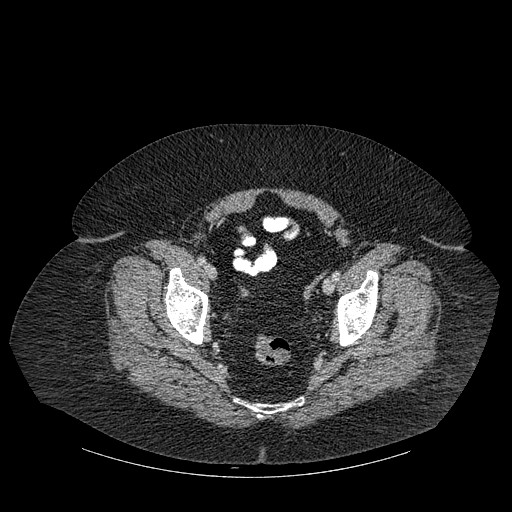 512x512 px. CT slice.
3 bone regions appear at x1=337, y1=270, x2=377, y2=345; x1=165, y1=268, x2=207, y2=344; x1=234, y1=397, x2=303, y2=417.